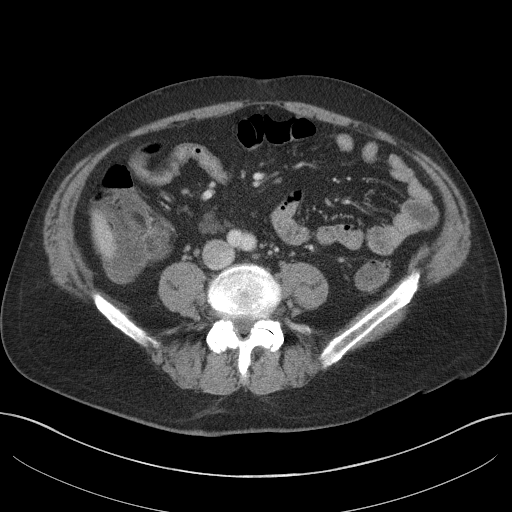
Abdomen, CT image
Liver at <bbox>90, 212, 115, 256</bbox>.